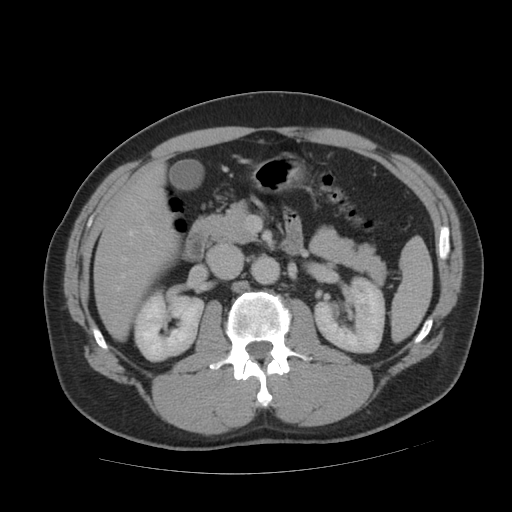
Computed tomography
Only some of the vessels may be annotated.
3 hepatic vessel regions are bounded by rect(121, 274, 126, 278); rect(128, 231, 135, 235); rect(122, 257, 125, 261).